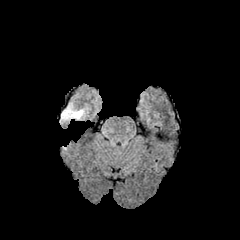
FLAIR MR.
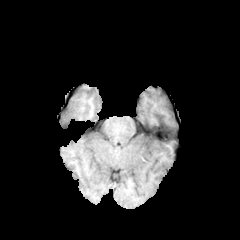
T1-weighted MR image.
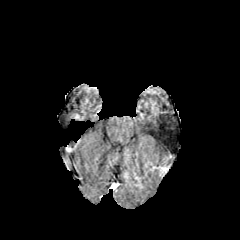
Post-contrast T1-weighted MR.
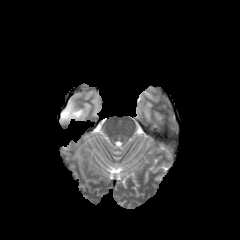
Same slice, T2-weighted MR image.
enhancing tumor: 65,139,80,152 | non-enhancing tumor core: 64,105,78,116 | edema: 60,99,89,124